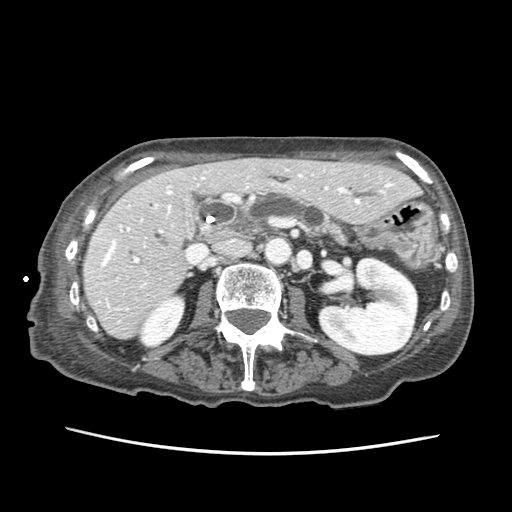
CT
pancreas:
  - bbox(241, 194, 347, 243)